Slice 80/171 | 512x512 | CT slice 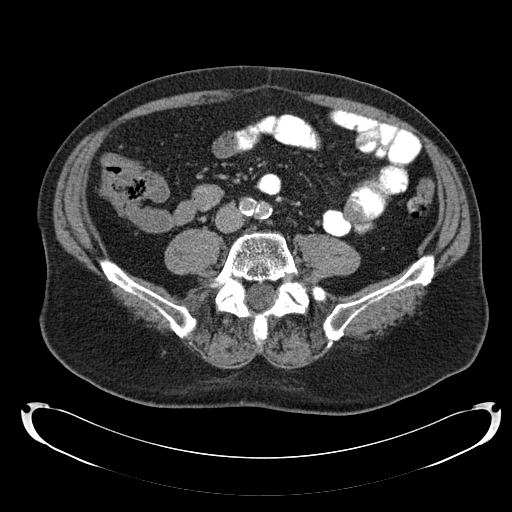

The colon tumor appears at (100, 153, 140, 179).